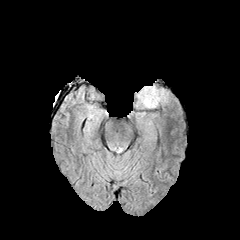
FLAIR MRI.
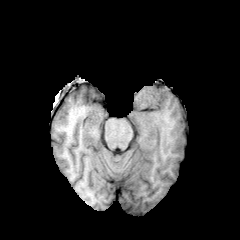
Same slice, T1-weighted MRI.
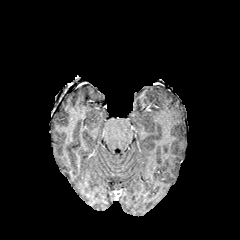
Post-contrast T1-weighted MR.
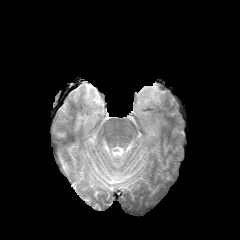
T2-weighted MRI.
Head
Edema: [138,86,160,107].